Computed tomography. Slice 33 of 74. Abdomen. 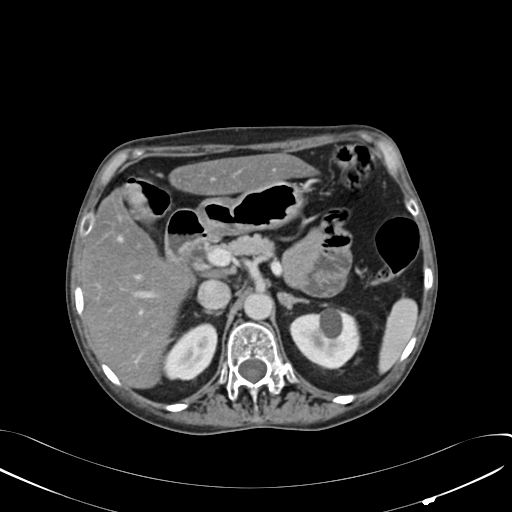
- kidney: (left=166, top=326, right=216, bottom=378), (left=291, top=314, right=357, bottom=366)
- liver lesion: (left=125, top=184, right=143, bottom=204)
- liver: (left=170, top=152, right=316, bottom=196), (left=203, top=268, right=226, bottom=276), (left=81, top=186, right=195, bottom=388)